Slice 120/152, Abdomen, Field of view 432x432 mm, CT

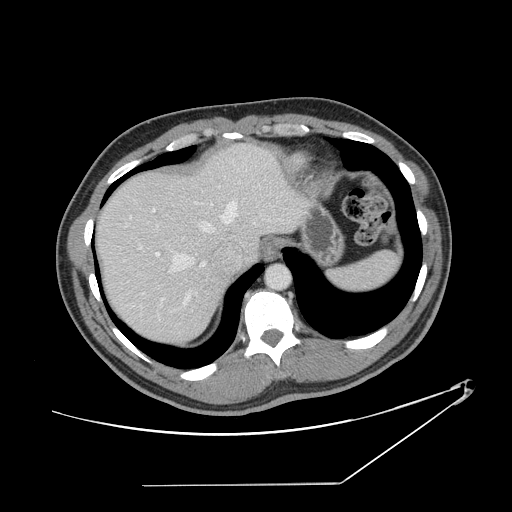
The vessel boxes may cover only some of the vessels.
Hepatic vessel: <bbox>221, 202, 236, 223</bbox>, <bbox>156, 252, 158, 255</bbox>, <bbox>170, 254, 193, 272</bbox>, <bbox>201, 222, 214, 232</bbox>, <bbox>195, 253, 197, 254</bbox>, <bbox>259, 214, 261, 217</bbox>, <bbox>210, 203, 212, 204</bbox>, <bbox>139, 245, 141, 248</bbox>, <bbox>125, 225, 127, 226</bbox>, <bbox>200, 262, 204, 266</bbox>, <bbox>183, 290, 196, 306</bbox>, <bbox>160, 298, 164, 304</bbox>, <bbox>130, 215, 131, 217</bbox>.